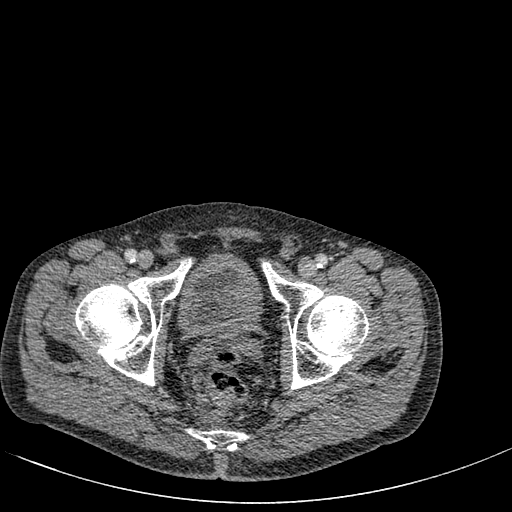 CT slice; Pelvis; Image size 512x512

Urinary bladder: (175, 249, 263, 339).